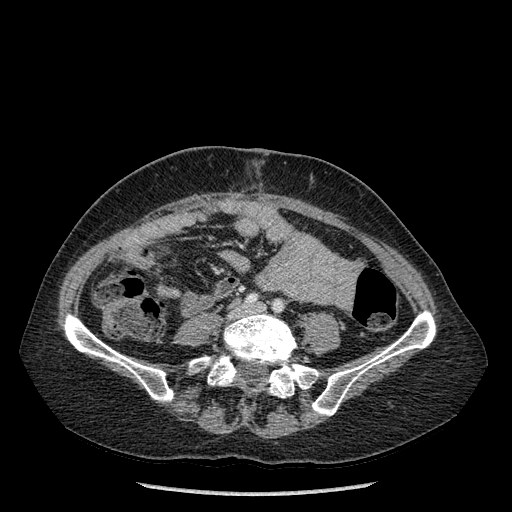

Computed tomography.
bone:
  - [x1=312, y1=310, x2=435, y2=415]
  - [x1=189, y1=355, x2=238, y2=385]
  - [x1=63, y1=313, x2=173, y2=401]
  - [x1=224, y1=312, x2=318, y2=397]